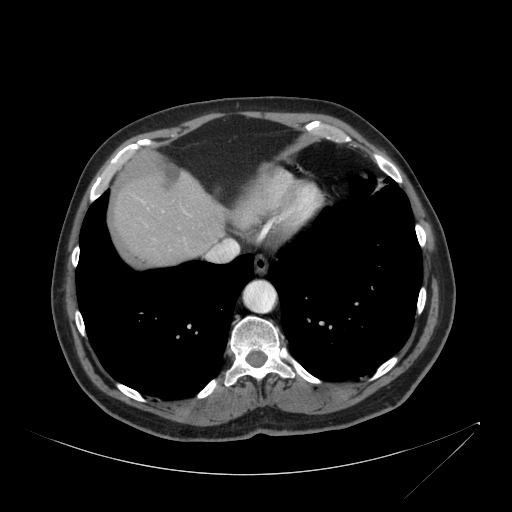

Liver. Computed tomography. Image size 512x512. Liver: bounding box left=113, top=165, right=225, bottom=262.